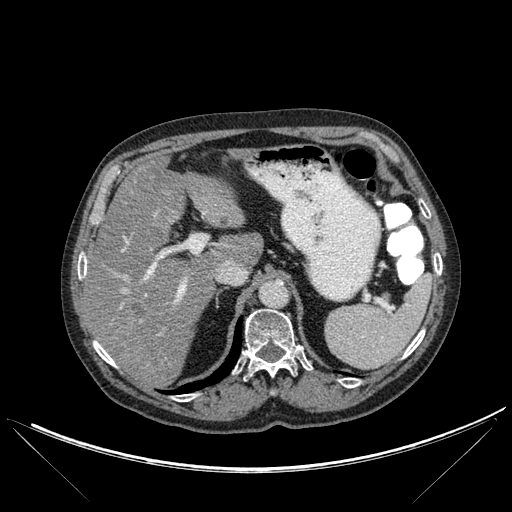
CT slice
Bone — 339 378 360 387, 93 341 115 366, 434 253 442 274, 77 256 86 278, 233 309 312 376, 172 394 196 401, 419 200 430 217, 403 330 424 357.
Liver — 228 149 254 159, 84 157 263 388.
Lung — 164 318 241 394.
Hepatic lesion — 133 301 143 317.